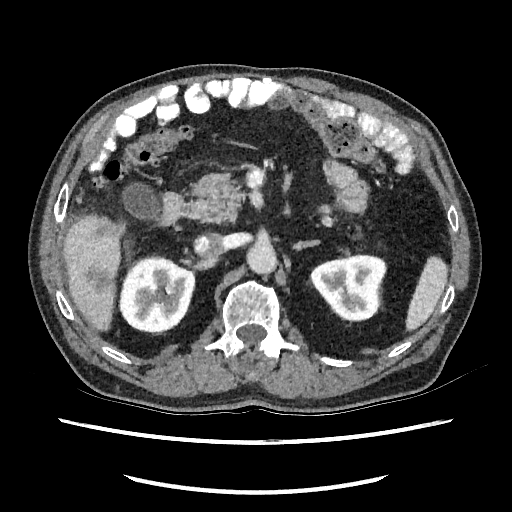

CT image | Image size 512x512
liver: (63, 216, 120, 329) | liver lesion: (87, 266, 112, 291), (95, 218, 122, 235) | kidney: (119, 256, 194, 332), (310, 253, 386, 321)